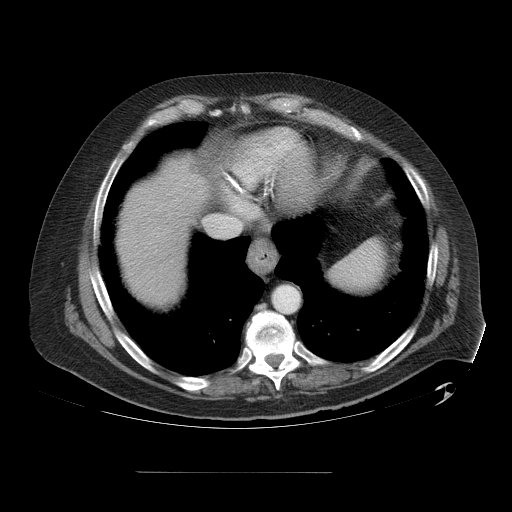
512x512; CT

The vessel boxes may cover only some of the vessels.
Hepatic vessel: {"x1": 204, "y1": 216, "x2": 238, "y2": 235}.